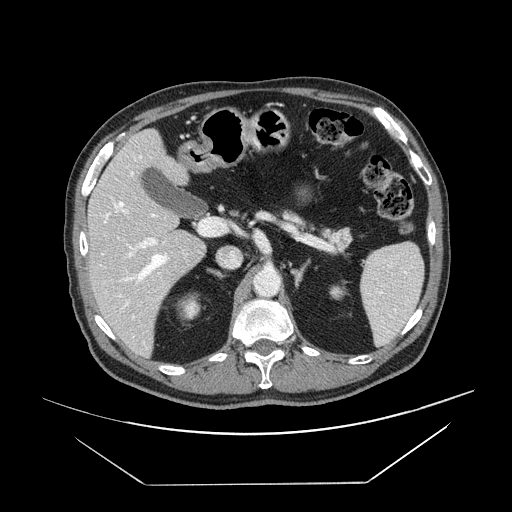
CT scan slice; Image size 512x512

Pancreas — box=[281, 209, 353, 250].